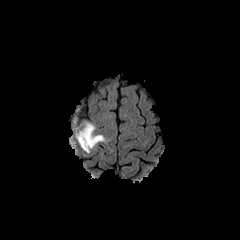
FLAIR MRI.
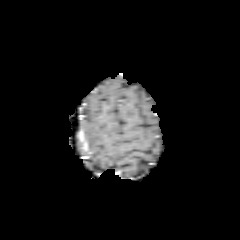
T1-weighted MRI of the same slice.
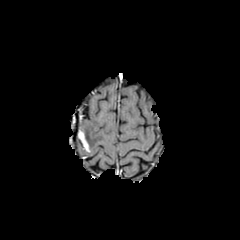
Same slice, post-contrast T1-weighted MR.
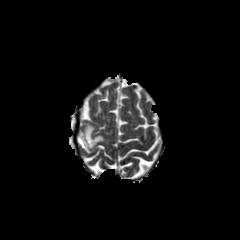
Same slice, T2-weighted magnetic resonance.
Image size 240x240
The enhancing tumor appears at x1=78, y1=130, x2=90, y2=152. The edema is at x1=81, y1=122, x2=105, y2=150.